Field of view 240x240 mm | Slice 102/155 | Head
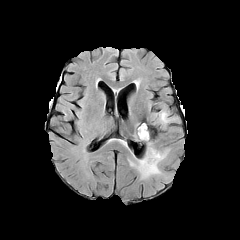
FLAIR magnetic resonance.
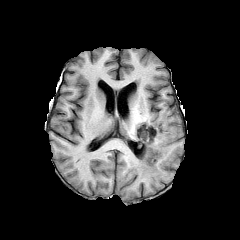
T1-weighted magnetic resonance.
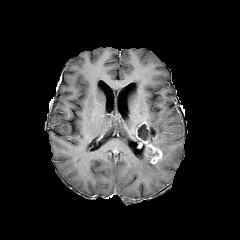
Same slice, post-contrast T1-weighted magnetic resonance.
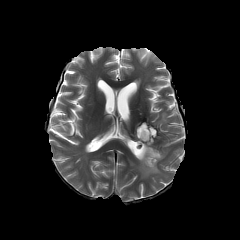
Same slice, T2-weighted MR.
2 edema regions are located at box(130, 142, 167, 178); box(159, 111, 175, 127). The non-enhancing tumor core is bounded by box(136, 123, 153, 146). The enhancing tumor is bounded by box(142, 140, 162, 163).